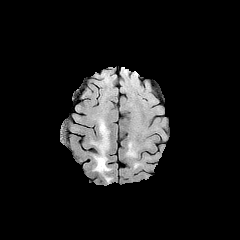
FLAIR MRI.
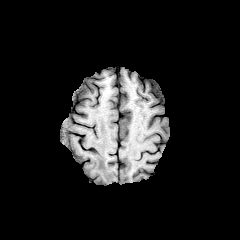
T1-weighted MR.
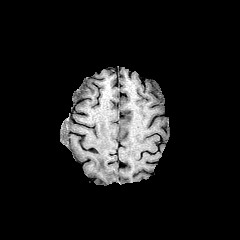
Post-contrast T1-weighted MR image.
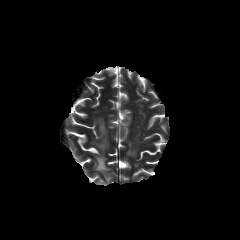
T2-weighted MRI of the same slice.
The edema appears at (left=90, top=120, right=111, bottom=183).